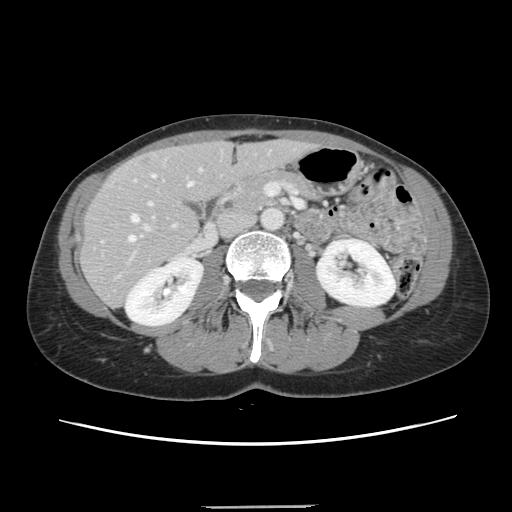
512x512 px | Abdomen | CT slice

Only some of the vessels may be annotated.
Findings:
• hepatic vessel: [187,181,192,185], [148,202,151,204], [152,174,154,176], [143,225,149,229], [172,224,175,225], [199,168,201,170], [131,214,137,221], [129,236,134,240]